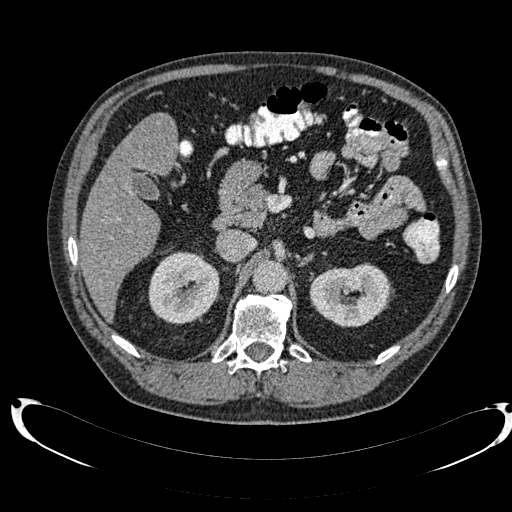

512x512 px; CT

Liver: bbox=[80, 115, 177, 320].
Kidney: bbox=[310, 263, 390, 326]; bbox=[148, 252, 219, 323].
Focal liver lesion: bbox=[149, 114, 174, 134].